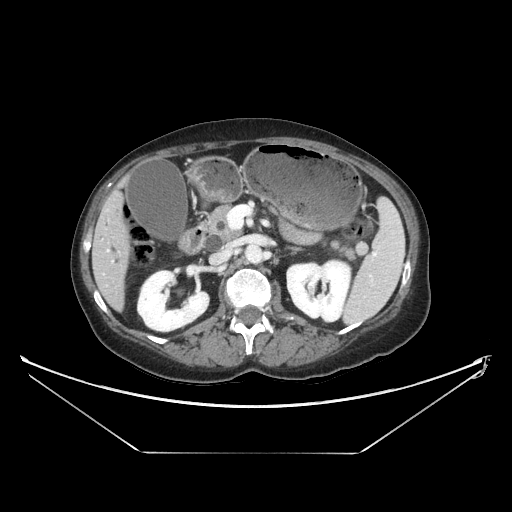 CT slice
2 pancreas regions are located at [207, 206, 238, 239], [329, 244, 355, 260].